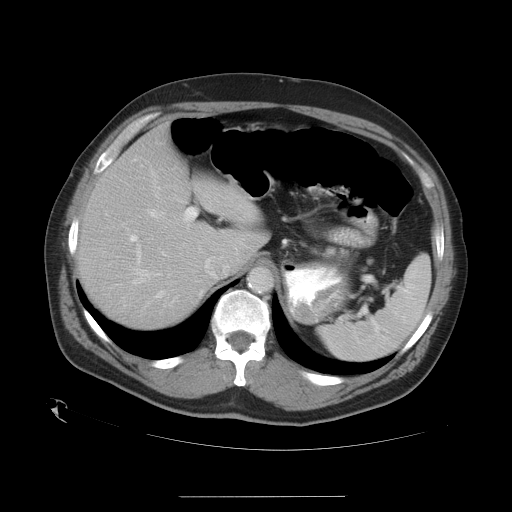 Computed tomography.
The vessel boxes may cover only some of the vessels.
9 hepatic vessel regions appear at (203, 193, 211, 208), (136, 257, 136, 260), (152, 175, 159, 196), (133, 269, 161, 284), (148, 209, 163, 217), (183, 243, 184, 244), (183, 212, 190, 221), (137, 244, 138, 246), (132, 237, 137, 241).